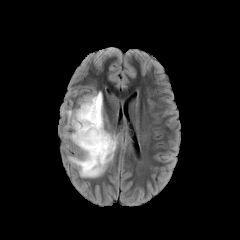
FLAIR magnetic resonance.
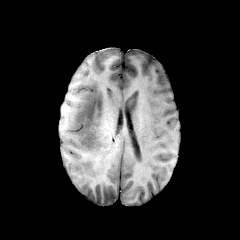
T1-weighted magnetic resonance of the same slice.
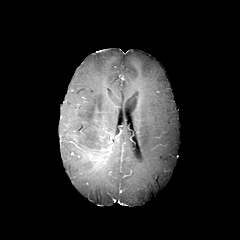
Post-contrast T1-weighted magnetic resonance.
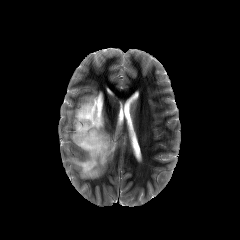
T2-weighted magnetic resonance.
Brain.
• edema: box=[68, 91, 117, 178]
• non-enhancing tumor core: box=[100, 138, 115, 155]